Head. CT scan slice. Slice index 521.
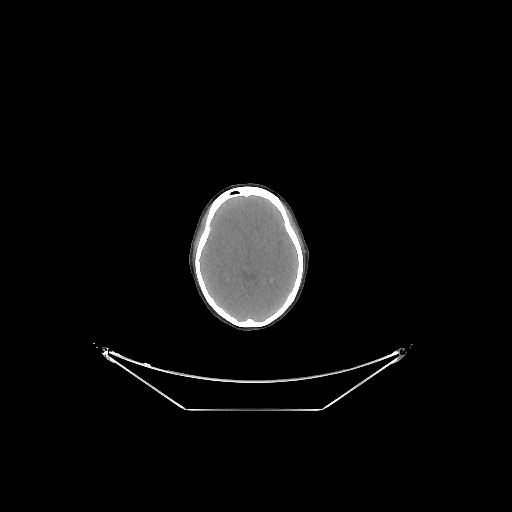
brain:
  - bbox(199, 195, 298, 321)